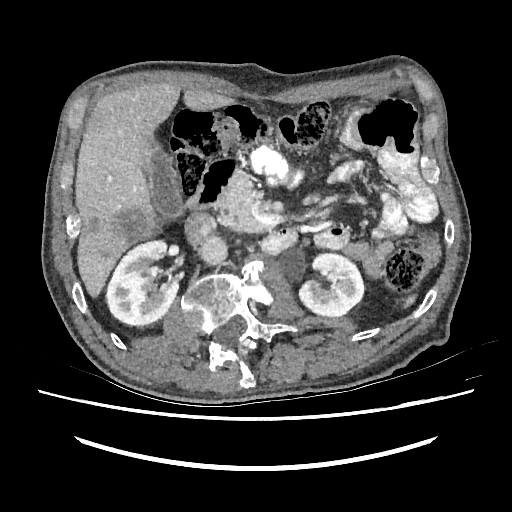

Computed tomography
Annotated regions:
* kidney: rect(107, 241, 178, 324); rect(299, 254, 363, 316)
* liver lesion: rect(82, 217, 105, 235); rect(100, 251, 111, 256); rect(109, 208, 153, 243)
* liver: rect(76, 84, 179, 297); rect(184, 90, 234, 110)